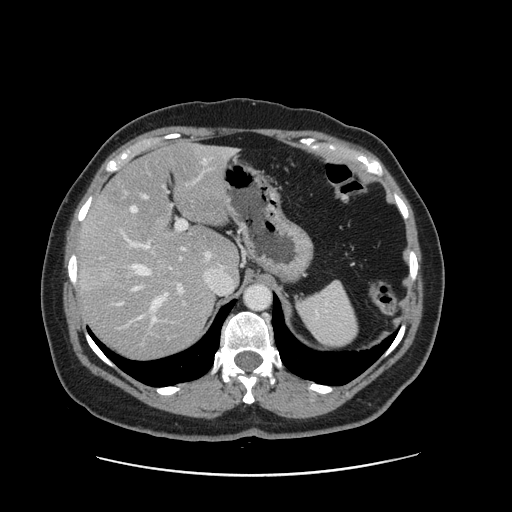

CT slice
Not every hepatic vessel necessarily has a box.
liver tumor: box(112, 267, 126, 280) | hepatic vessel: box(200, 171, 203, 176); box(176, 219, 187, 230); box(232, 149, 235, 151); box(129, 321, 130, 323); box(138, 316, 143, 318); box(152, 293, 167, 310); box(131, 264, 149, 274); box(203, 160, 207, 162); box(118, 302, 122, 305); box(130, 286, 139, 291); box(178, 285, 182, 292); box(122, 231, 150, 248); box(151, 316, 156, 324); box(142, 195, 147, 198); box(182, 247, 185, 249)